FLAIR magnetic resonance.
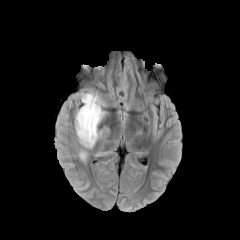
T1-weighted magnetic resonance.
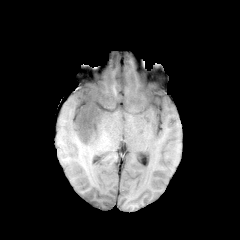
Post-contrast T1-weighted MR.
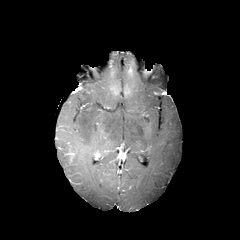
T2-weighted MR.
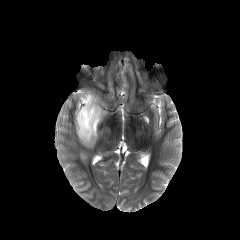
The edema lies within 74, 89, 107, 148.